Liver. CT image. 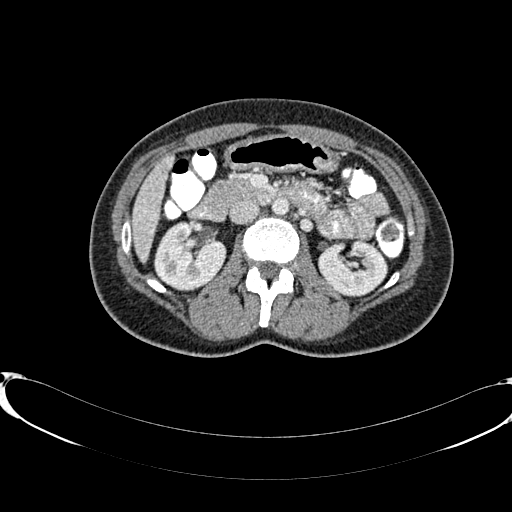 2 kidney regions are located at bbox(320, 242, 385, 294); bbox(155, 224, 224, 288). The liver appears at bbox(131, 155, 172, 261).